Computed tomography | Field of view 405 mm wide, 7.50 mm slice spacing | Abdomen
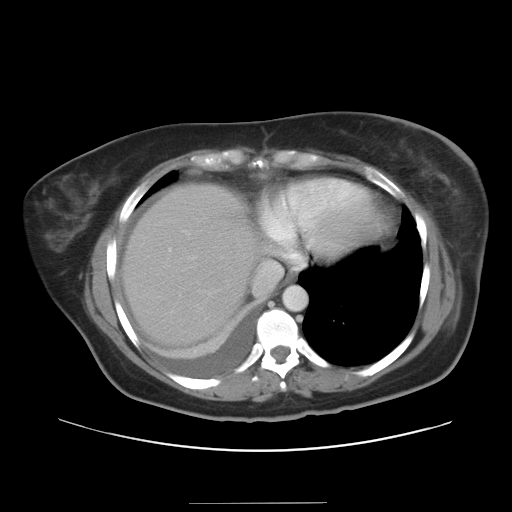

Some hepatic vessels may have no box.
Hepatic vessel = 255:262:280:294.